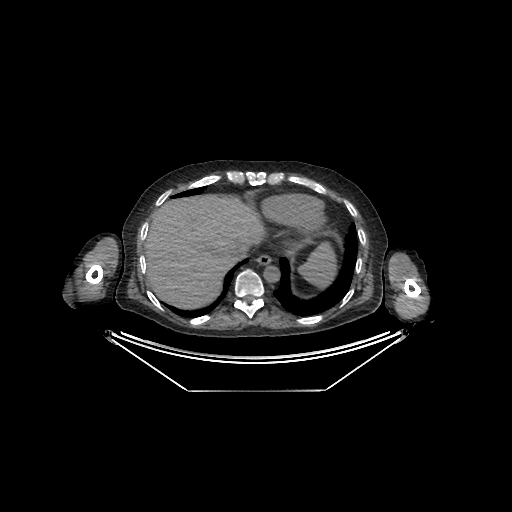 CT | Abdomen

Liver — x1=143, y1=194, x2=269, y2=309.